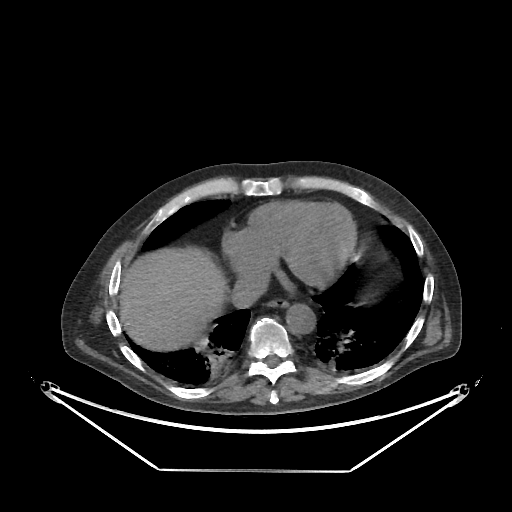

Liver | CT image
liver: 118:248:227:349